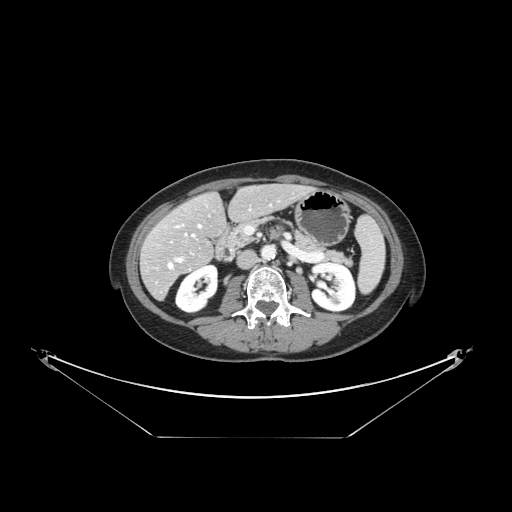 CT image, 512x512 px

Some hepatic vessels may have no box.
2 hepatic vessel regions are bounded by bbox(175, 258, 181, 261); bbox(198, 225, 200, 226).